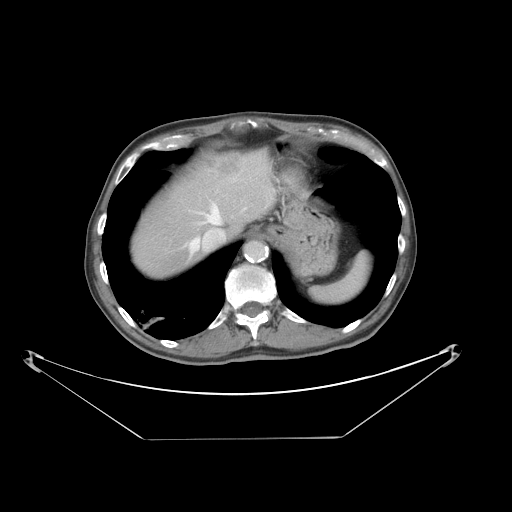
Liver, CT slice
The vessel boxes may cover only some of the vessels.
Hepatic vessel at [206, 203, 221, 224], [190, 229, 224, 250], [199, 212, 203, 213], [234, 178, 235, 180].
Liver tumor at [204, 152, 243, 175].